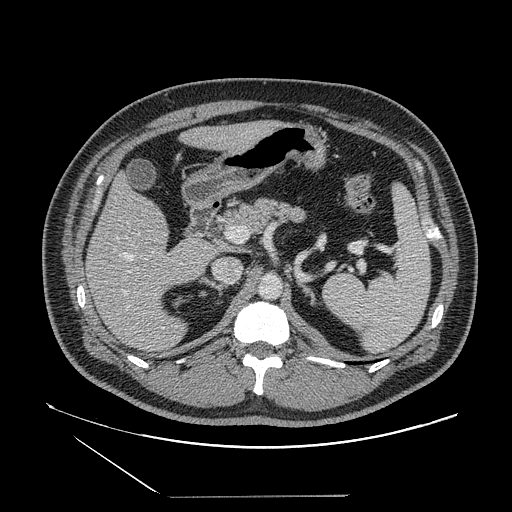 Abdomen. 512x512 px. Computed tomography. Pancreas at [207,196,309,253].